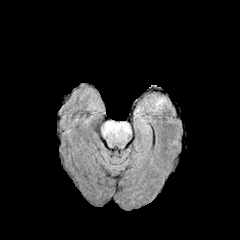
FLAIR magnetic resonance.
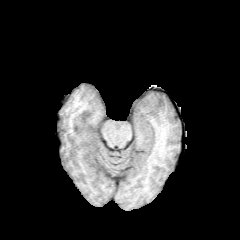
T1-weighted MR image.
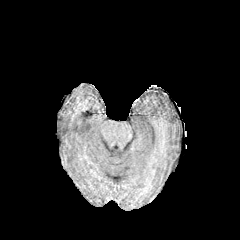
Post-contrast T1-weighted MR image of the same slice.
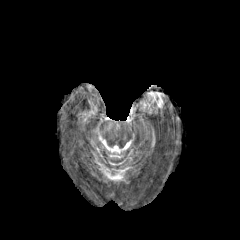
Same slice, T2-weighted magnetic resonance.
Brain
2 edema regions are located at x1=150 y1=94 x2=166 y2=111, x1=137 y1=102 x2=152 y2=112.